FLAIR magnetic resonance.
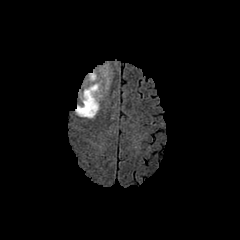
T1-weighted MR image.
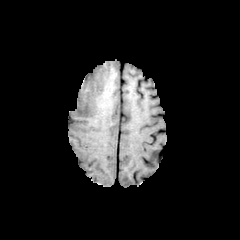
Post-contrast T1-weighted MR image.
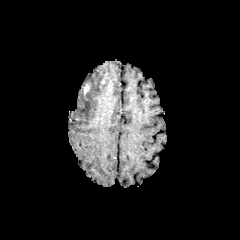
T2-weighted MR.
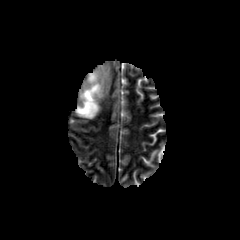
Head
edema:
  - [x1=75, y1=71, x2=102, y2=118]